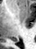 Image size 36x49 | MR image
posterior hippocampus: left=13, top=39, right=18, bottom=41